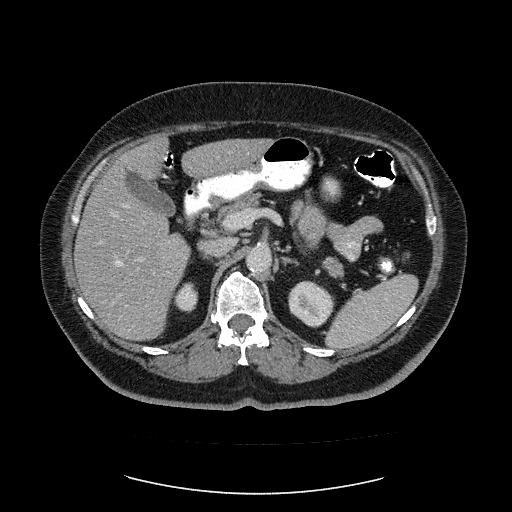

512x512; Computed tomography
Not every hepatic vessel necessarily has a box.
7 hepatic vessel regions are located at left=116, top=261, right=121, bottom=265; left=138, top=258, right=143, bottom=260; left=206, top=173, right=232, bottom=180; left=123, top=204, right=128, bottom=207; left=111, top=211, right=118, bottom=216; left=137, top=268, right=139, bottom=269; left=116, top=294, right=121, bottom=298.